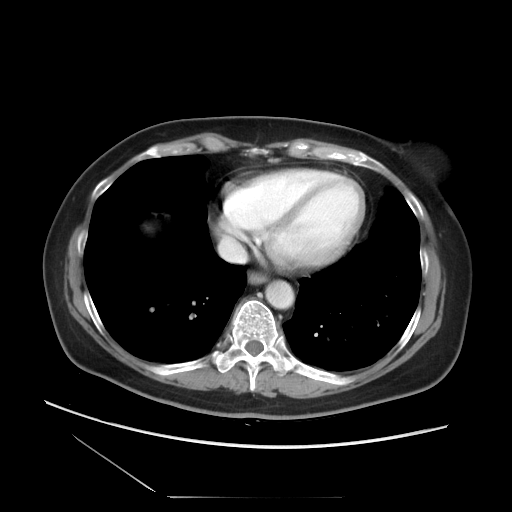
Abdomen, Image size 512x512, CT scan slice
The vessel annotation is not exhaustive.
Hepatic vessel: bounding box bbox(220, 231, 247, 261).